CT | Field of view 472x472 mm 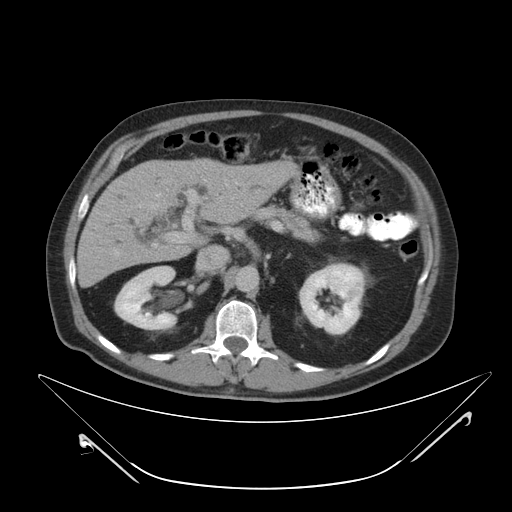
{
  "pancreas": [
    "<box>277,209,315,242</box>"
  ]
}